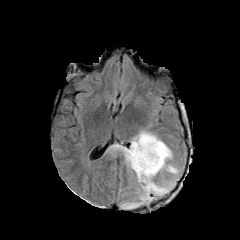
FLAIR MRI.
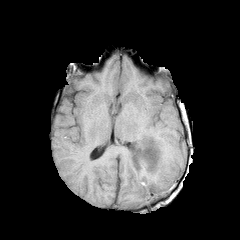
Same slice, T1-weighted MR image.
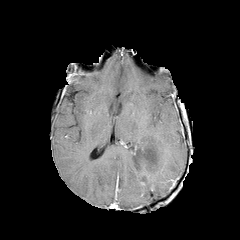
Post-contrast T1-weighted MR image of the same slice.
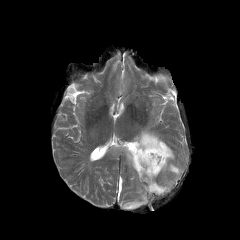
T2-weighted MR image.
Head
Edema at 110:129:182:209.
Non-enhancing tumor core at 130:143:137:154.